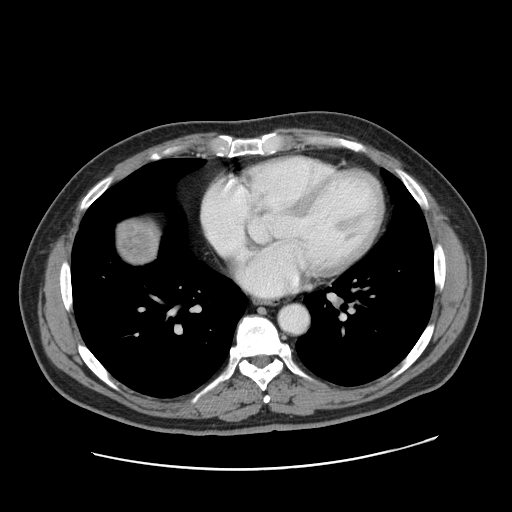

CT slice

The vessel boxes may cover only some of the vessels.
• liver tumor: region(121, 222, 158, 261)